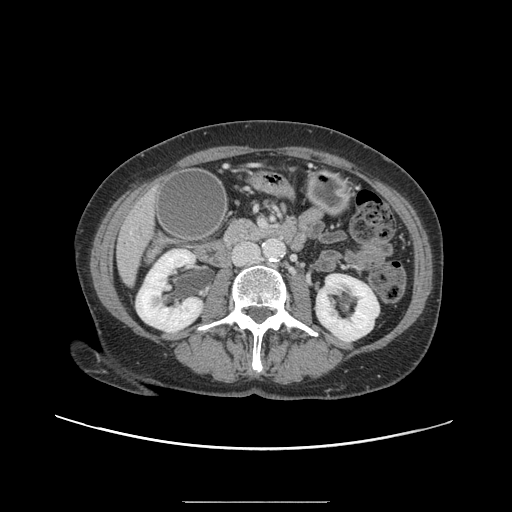

Abdomen. CT slice. 512x512 px.

pancreas: region(225, 219, 275, 245)